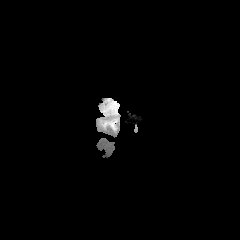
FLAIR MR image.
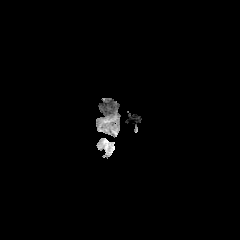
T1-weighted MR image.
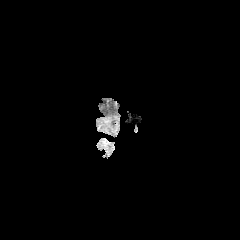
Post-contrast T1-weighted MR image.
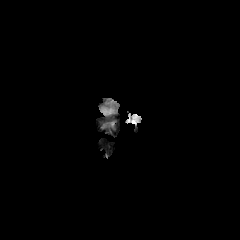
T2-weighted MR image of the same slice.
240x240 px; Brain
edema:
  - rect(100, 100, 118, 130)